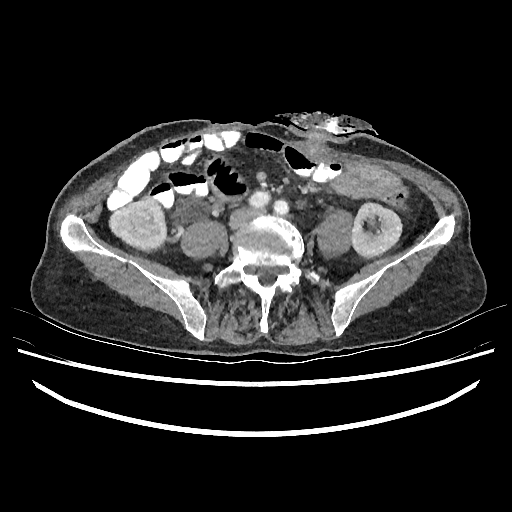 Abdomen; CT; 512x512 px
Kidney — [x1=110, y1=196, x2=165, y2=248], [x1=352, y1=203, x2=401, y2=255].